512x512. CT. Slice 78/96. 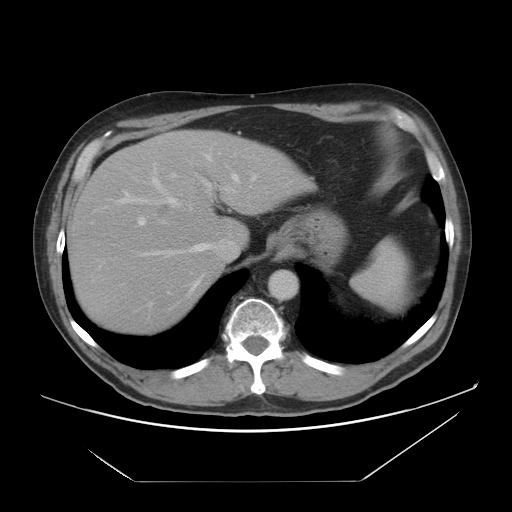 Findings:
* focal liver lesion: l=156, t=202, r=171, b=217
* liver: l=67, t=130, r=314, b=333